CT image, Slice 41 of 98 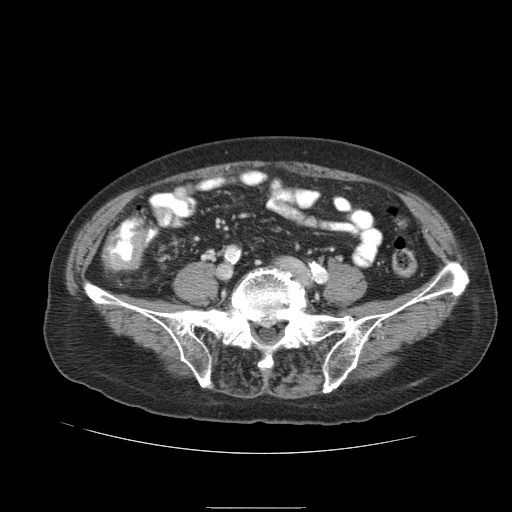

{
  "colon_tumor": [
    "[101, 217, 148, 269]"
  ]
}